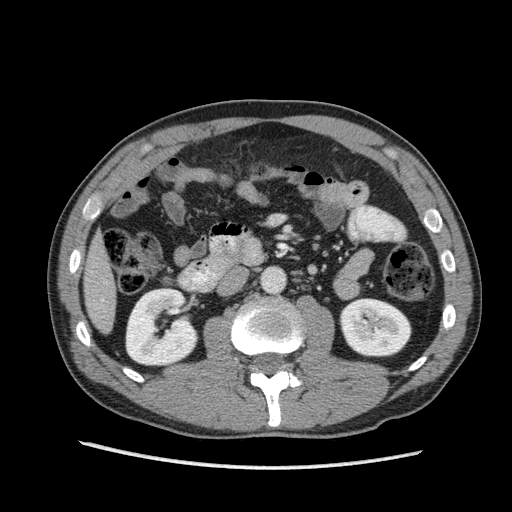 CT

kidney:
  - region(341, 299, 410, 355)
  - region(126, 289, 195, 364)
liver:
  - region(80, 230, 116, 333)